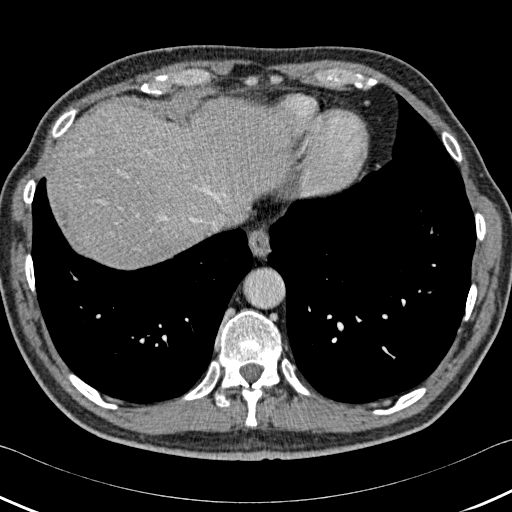

CT.

11 bone regions are located at (442, 132, 461, 161), (23, 180, 34, 203), (216, 393, 229, 406), (475, 213, 485, 240), (373, 388, 425, 414), (465, 284, 476, 320), (69, 375, 117, 409), (282, 359, 309, 395), (183, 311, 281, 426), (52, 109, 76, 137), (25, 255, 34, 290). The lung appears at (31, 93, 476, 404). The liver is located at (47, 96, 295, 268).